512x512 px | Abdomen | CT image
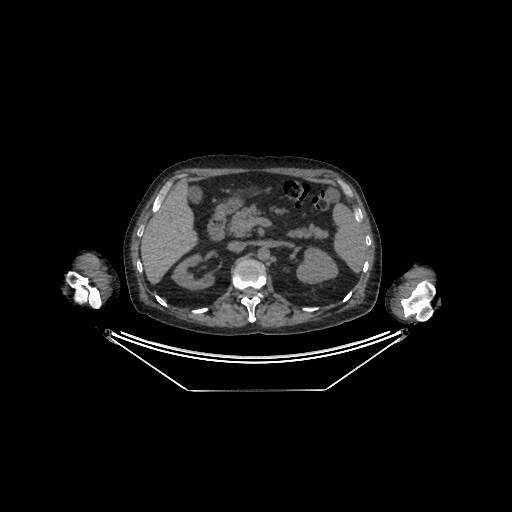
- kidney: (x1=296, y1=247, x2=338, y2=284), (x1=172, y1=253, x2=214, y2=290)
- liver: (x1=141, y1=178, x2=196, y2=283)